Slice 112 of 155
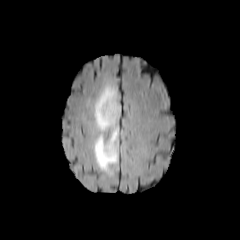
FLAIR magnetic resonance.
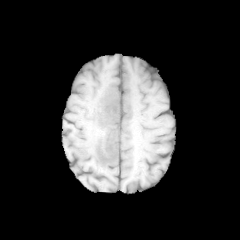
T1-weighted MRI of the same slice.
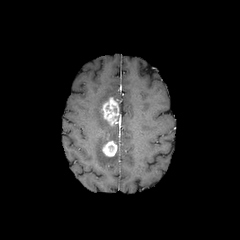
Post-contrast T1-weighted MR image.
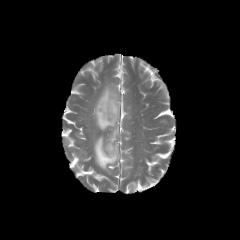
T2-weighted MR.
edema:
  - bbox(94, 85, 120, 172)
enhancing_tumor:
  - bbox(102, 141, 117, 157)
  - bbox(102, 96, 119, 126)